CT scan slice | Field of view 407x407 mm | 512x512 px

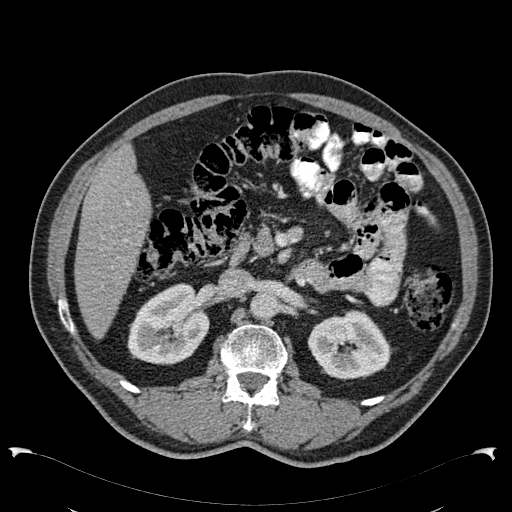

Liver: bounding box <bbox>76, 142, 150, 339</bbox>.
Kidney: bounding box <bbox>308, 310, 390, 379</bbox>, <bbox>128, 283, 212, 364</bbox>.